Image size 240x240, Image width 240 mm, Slice 118 of 155, Head
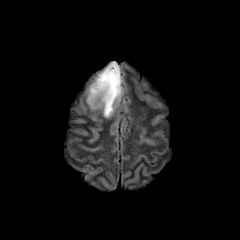
FLAIR MR image.
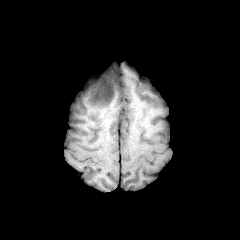
T1-weighted magnetic resonance.
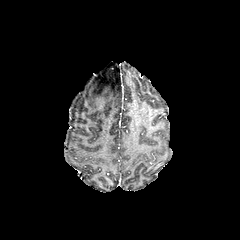
Same slice, post-contrast T1-weighted MR.
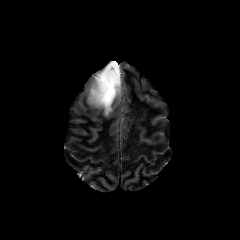
T2-weighted MR image of the same slice.
Edema = {"x1": 85, "y1": 61, "x2": 124, "y2": 117}.
Non-enhancing tumor core = {"x1": 96, "y1": 88, "x2": 107, "y2": 105}, {"x1": 114, "y1": 66, "x2": 121, "y2": 81}.